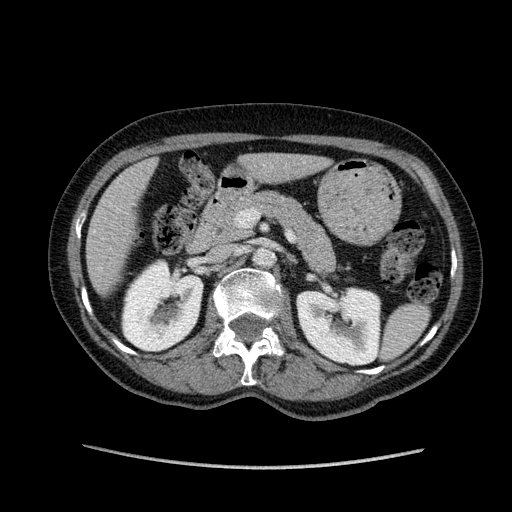
CT scan slice; Abdomen

kidney:
  - 123,262,202,350
  - 297,289,379,364
liver:
  - 242,151,321,181
  - 85,161,152,290